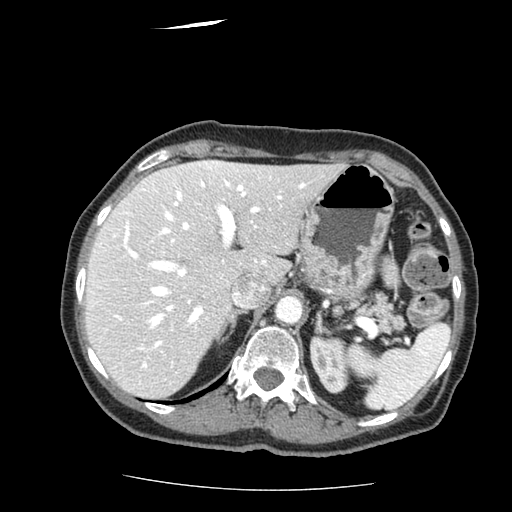 Abdomen; CT image; 512x512 px
Pancreas = [352, 291, 405, 334].